FLAIR magnetic resonance.
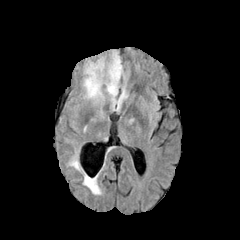
T1-weighted magnetic resonance.
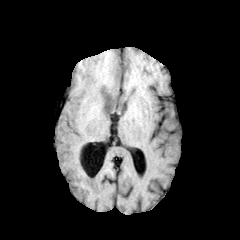
Post-contrast T1-weighted MRI.
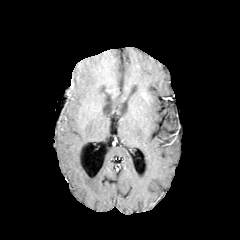
T2-weighted MR.
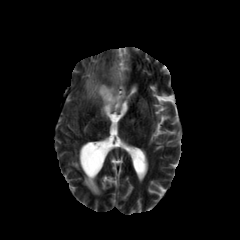
Brain
Segmented structures:
• non-enhancing tumor core: 102 88 121 101
• edema: 83 53 128 111, 68 149 101 195